Field of view 400 mm wide, 0.80 mm slice spacing, 512x512, CT scan slice

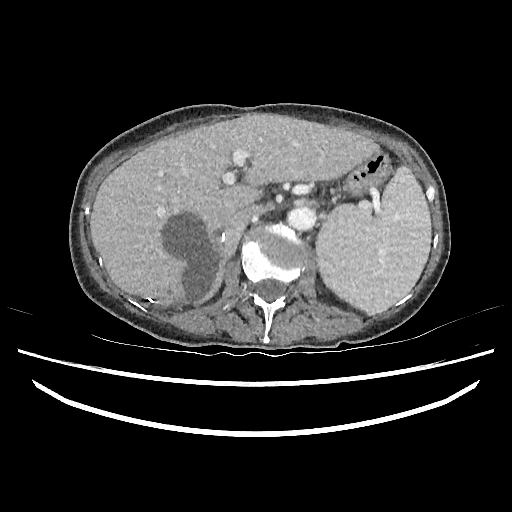

liver:
  - <bbox>91, 115, 375, 304</bbox>
hepatic_lesion:
  - <bbox>164, 215, 219, 299</bbox>